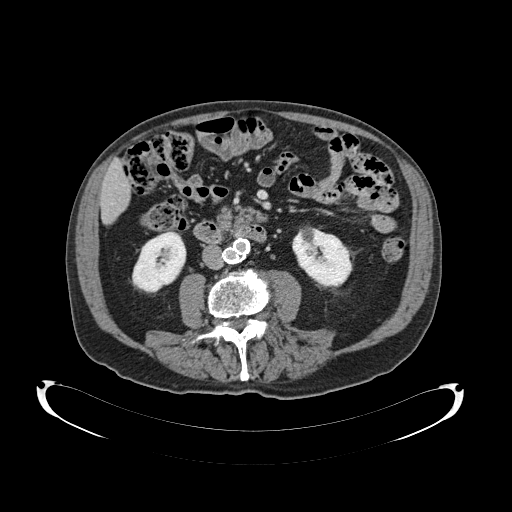
512x512, CT scan slice
Pancreas at (216, 206, 237, 232).